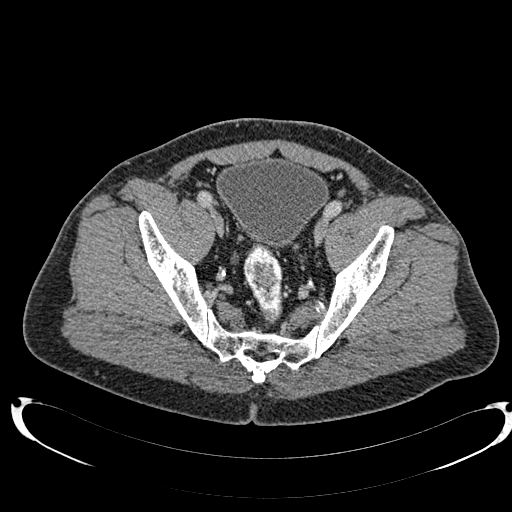 Lower abdomen | CT

urinary_bladder:
  - 218:156:329:248